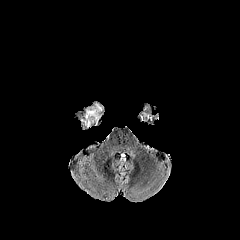
FLAIR magnetic resonance.
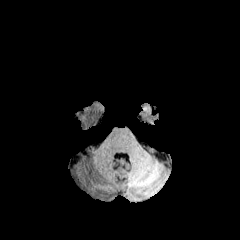
Same slice, T1-weighted MR image.
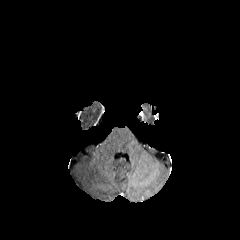
Same slice, post-contrast T1-weighted magnetic resonance.
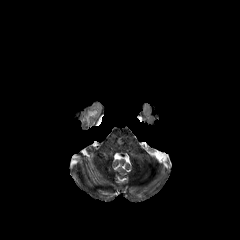
Same slice, T2-weighted MRI.
Head
Annotated regions:
- edema: (79,103,102,129)